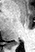

Image size 35x52. Magnetic resonance. Hippocampus.
Posterior hippocampus at region(10, 41, 16, 46).